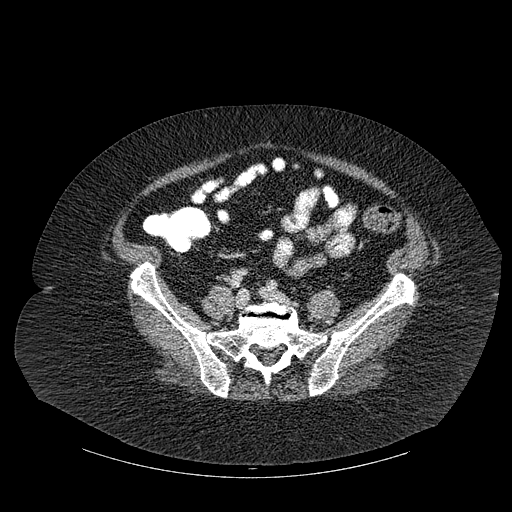 CT

bone: <box>130,262,414,396</box>